MR image; 34x53

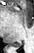

Posterior hippocampus: bounding box region(10, 42, 21, 47).